512x512; CT slice; Slice 166/230 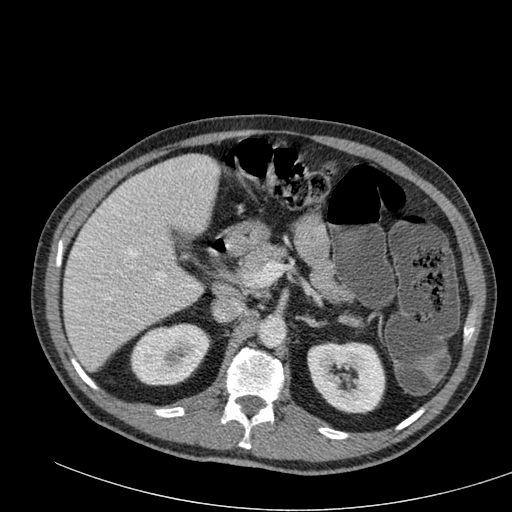
Kidney: bounding box 131,325,208,384; 308,343,384,412.
Liver: bounding box 64,154,218,370.